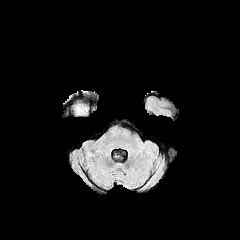
FLAIR magnetic resonance.
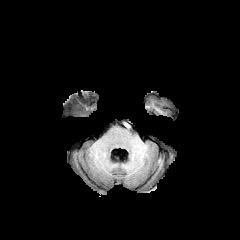
T1-weighted MR.
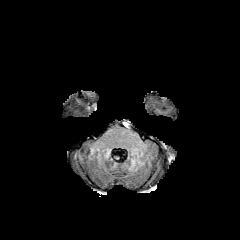
Post-contrast T1-weighted MR image.
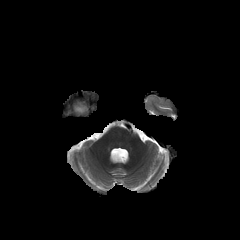
T2-weighted magnetic resonance.
Head
The edema is located at {"x1": 75, "y1": 106, "x2": 86, "y2": 113}.